MR.
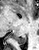
Segmented structures:
- posterior hippocampus: (left=14, top=34, right=26, bottom=44)